CT slice; Field of view 351x351 mm
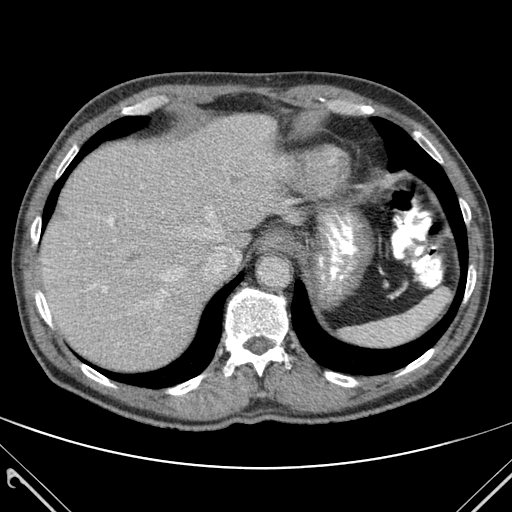 Bone: bounding box (x1=36, y1=291, x2=51, y2=325), (x1=465, y1=266, x2=475, y2=300), (x1=414, y1=132, x2=442, y2=162), (x1=56, y1=146, x2=77, y2=177), (x1=326, y1=372, x2=356, y2=386), (x1=82, y1=364, x2=112, y2=386), (x1=31, y1=217, x2=40, y2=243), (x1=225, y1=289, x2=287, y2=375), (x1=460, y1=200, x2=470, y2=221), (x1=400, y1=349, x2=433, y2=374), (x1=169, y1=375, x2=202, y2=394).
Lung: bounding box (x1=291, y1=117, x2=467, y2=375), (x1=42, y1=116, x2=145, y2=225), (x1=97, y1=272, x2=242, y2=388).
Liver: bounding box (x1=40, y1=114, x2=299, y2=372).